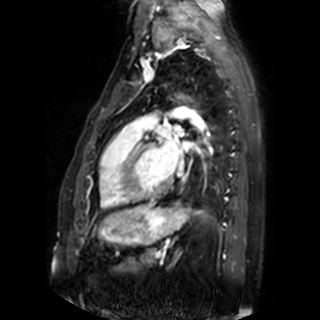
MRI slice | Cardiac
left_atrium:
  - rect(160, 138, 178, 172)
  - rect(174, 125, 182, 132)